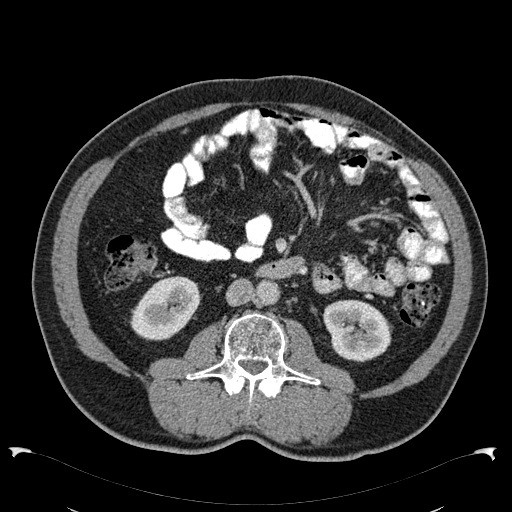 CT. Abdomen.
<segmentation>
  <kidney>323,300,390,361; 130,276,199,340</kidney>
</segmentation>